Abdomen; CT scan slice
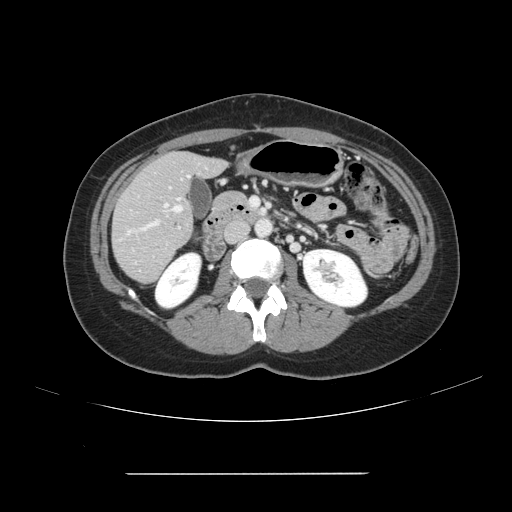

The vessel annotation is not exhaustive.
hepatic vessel: 178 198 179 199, 173 206 181 211, 164 204 167 205, 142 221 158 229, 128 231 130 233